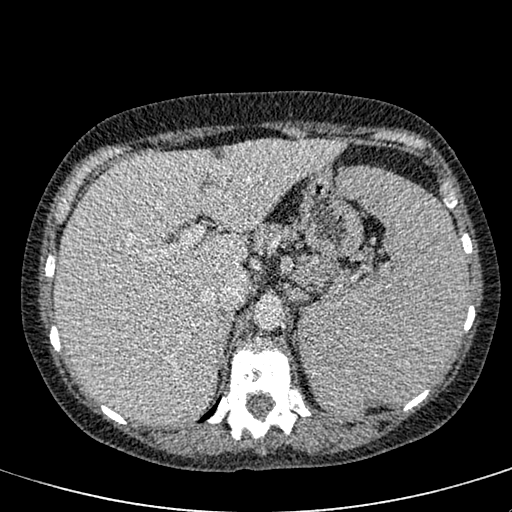
CT scan slice
Liver — 56:140:345:423.